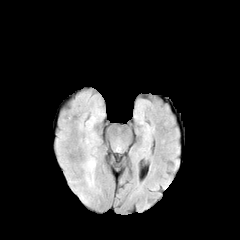
FLAIR MRI.
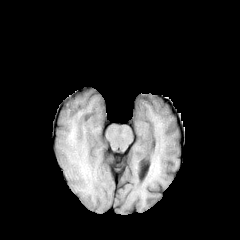
Same slice, T1-weighted magnetic resonance.
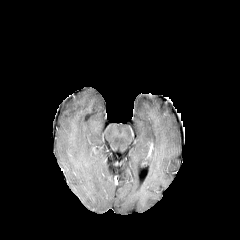
Post-contrast T1-weighted MR.
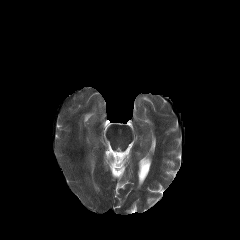
T2-weighted MR image.
Segmented structures:
• edema: box=[89, 158, 95, 183]